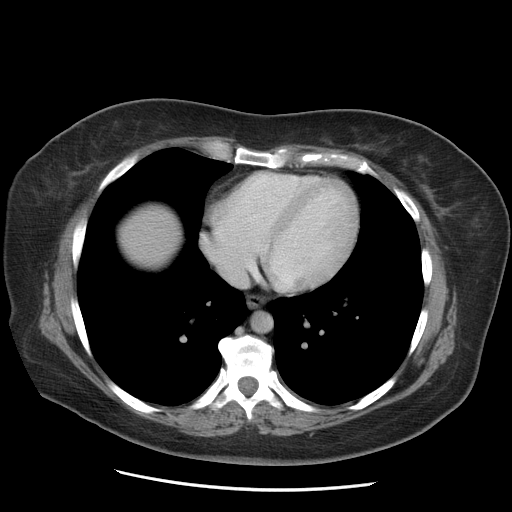 CT scan slice
- liver: [x1=122, y1=210, x2=179, y2=262]